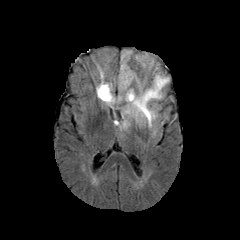
FLAIR MR image.
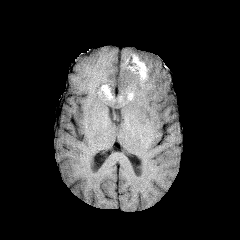
T1-weighted magnetic resonance.
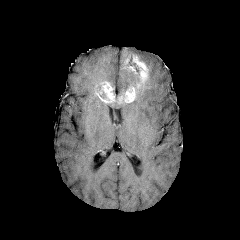
Same slice, post-contrast T1-weighted MR image.
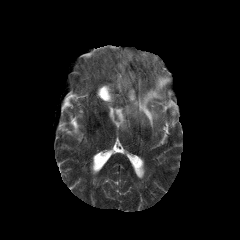
T2-weighted MRI of the same slice.
3 edema regions appear at l=119, t=119, r=128, b=129; l=121, t=72, r=169, b=127; l=116, t=51, r=141, b=93. The non-enhancing tumor core appears at l=113, t=83, r=140, b=103. 3 enhancing tumor regions are located at l=124, t=86, r=136, b=102; l=137, t=67, r=147, b=88; l=98, t=82, r=115, b=103.